512x512 px. Computed tomography. Abdomen.

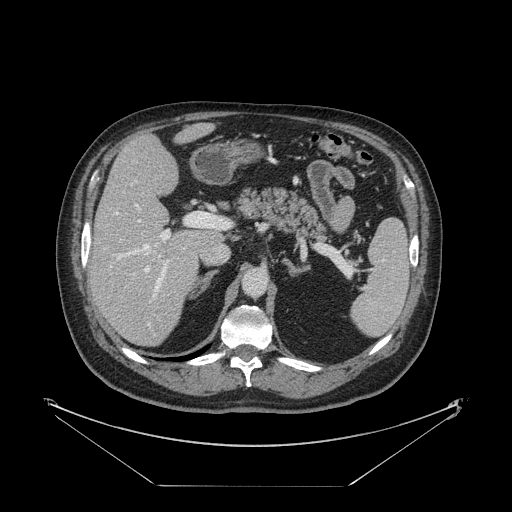

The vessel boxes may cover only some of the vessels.
Hepatic vessel: bounding box [x1=155, y1=264, x2=165, y2=290], [x1=165, y1=260, x2=168, y2=262], [x1=147, y1=323, x2=149, y2=325], [x1=138, y1=220, x2=139, y2=221], [x1=134, y1=204, x2=136, y2=206].